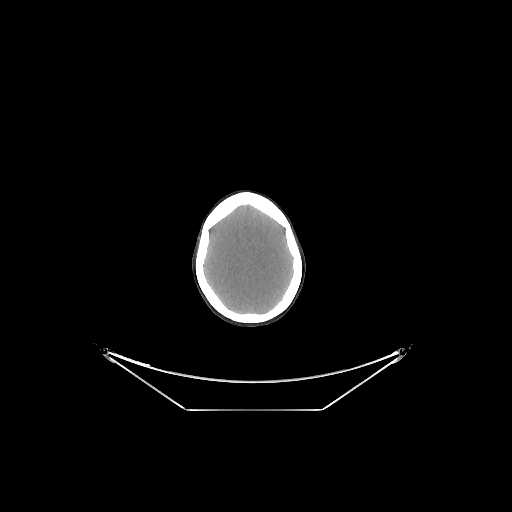
CT image

<segmentation>
  <brain>x1=203, y1=204, x2=293, y2=314</brain>
</segmentation>